Slice 407 of 751. CT slice. 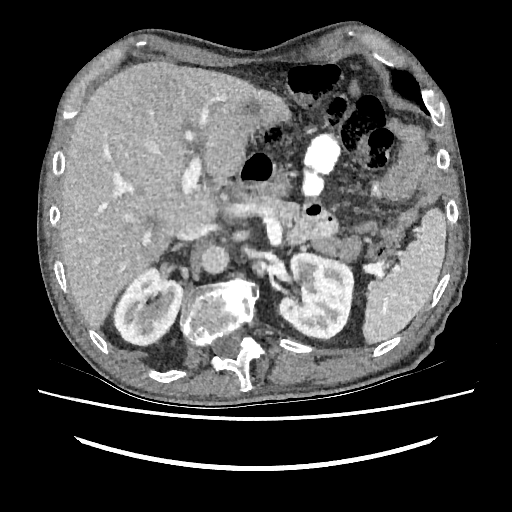

The liver appears at rect(61, 62, 290, 328). 2 liver lesion regions appear at rect(243, 100, 259, 116); rect(147, 217, 160, 232). 3 kidney regions are bounded by rect(280, 253, 353, 338); rect(273, 264, 289, 280); rect(114, 269, 182, 344).